Slice index 66; Brain
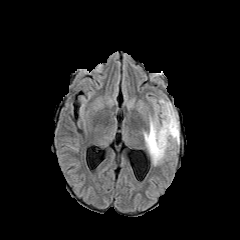
FLAIR MR image.
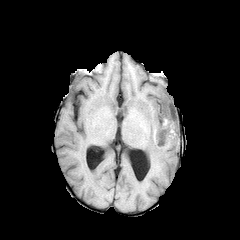
T1-weighted magnetic resonance.
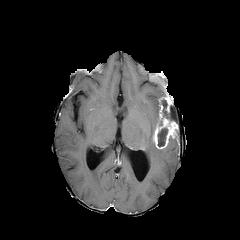
Post-contrast T1-weighted MR.
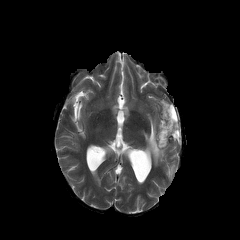
T2-weighted magnetic resonance.
• enhancing tumor: left=164, top=96, right=171, bottom=112; left=152, top=114, right=178, bottom=147
• non-enhancing tumor core: left=156, top=99, right=177, bottom=127; left=157, top=128, right=167, bottom=147
• edema: left=143, top=104, right=179, bottom=165